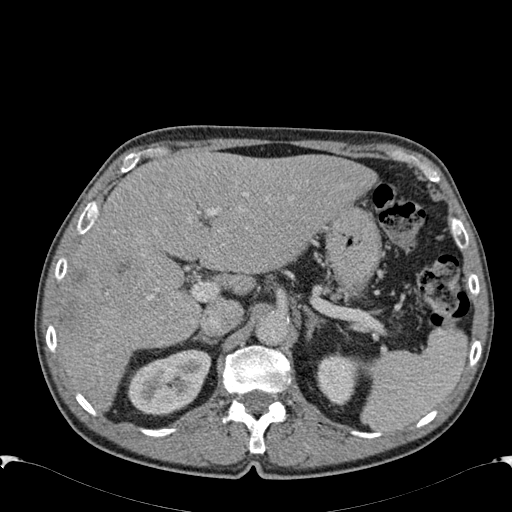

Image size 512x512 | CT
2 kidney regions appear at 318, 354, 353, 404; 129, 350, 210, 414. The liver is bounded by 55, 151, 377, 408. 2 hepatic lesion regions appear at 62, 268, 87, 332; 116, 262, 128, 275.